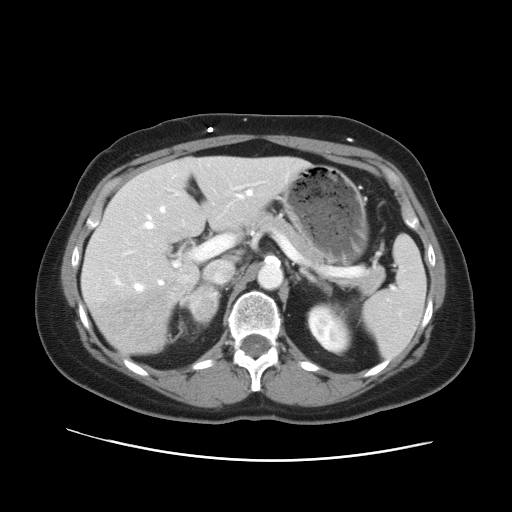

512x512 px | CT slice | Liver
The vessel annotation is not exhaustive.
liver tumor: (x1=194, y1=289, x2=216, y2=317) | hepatic vessel: (x1=173, y1=261, x2=180, y2=267), (x1=122, y1=251, x2=131, y2=255), (x1=191, y1=234, x2=234, y2=259), (x1=158, y1=205, x2=166, y2=212), (x1=142, y1=216, x2=154, y2=228), (x1=159, y1=281, x2=162, y2=283), (x1=173, y1=175, x2=175, y2=177)